Image width 240 mm; Slice index 98
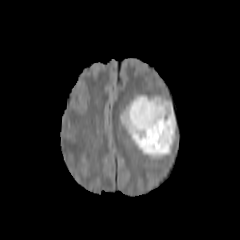
FLAIR MRI.
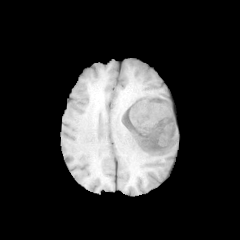
T1-weighted MR image of the same slice.
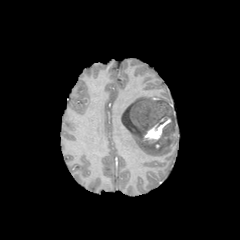
Post-contrast T1-weighted MRI of the same slice.
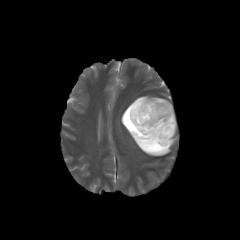
T2-weighted MR.
{
  "enhancing_tumor": [
    {"x1": 143, "y1": 116, "x2": 171, "y2": 143}
  ],
  "non-enhancing_tumor_core": [
    {"x1": 121, "y1": 98, "x2": 176, "y2": 144}
  ],
  "edema": [
    {"x1": 121, "y1": 119, "x2": 173, "y2": 157},
    {"x1": 123, "y1": 94, "x2": 170, "y2": 113}
  ]
}